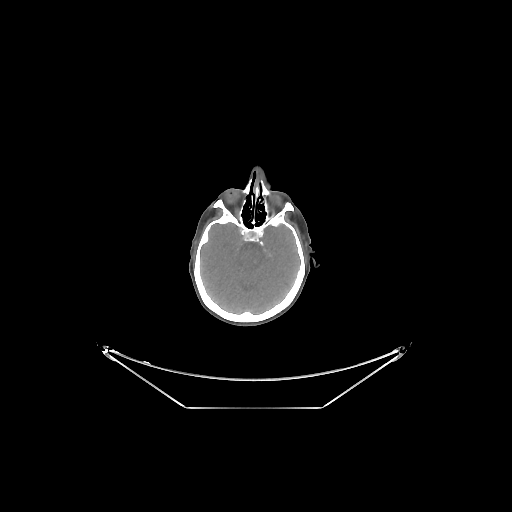 CT slice | Head

• bone: {"x1": 194, "y1": 199, "x2": 304, "y2": 321}, {"x1": 243, "y1": 181, "x2": 251, "y2": 193}
• brain: {"x1": 200, "y1": 222, "x2": 299, "y2": 314}